Field of view 399x399 mm. CT slice.
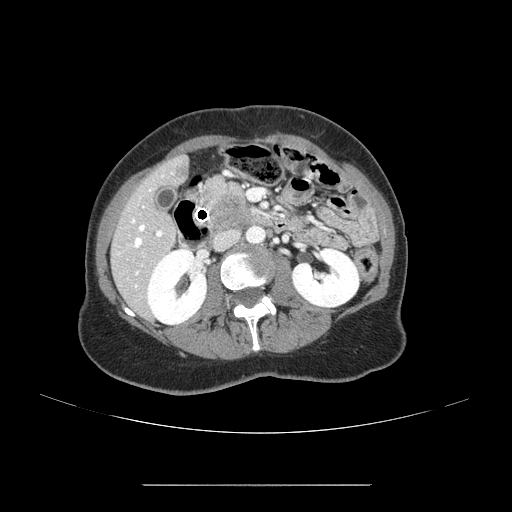

Pancreatic tumor — <box>210,192,249,231</box>.
Pancreas — <box>189,177,257,226</box>, <box>211,219,230,233</box>.